Head; Slice 70 of 155
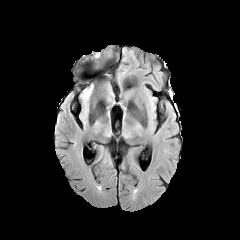
FLAIR MRI.
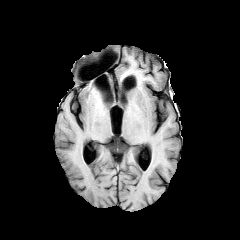
T1-weighted MRI.
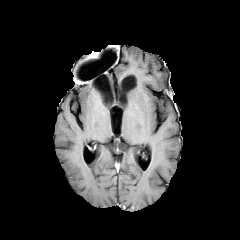
Same slice, post-contrast T1-weighted magnetic resonance.
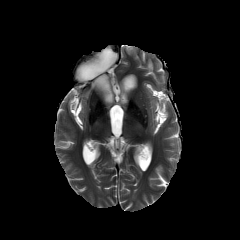
T2-weighted MRI of the same slice.
edema: (106, 88, 112, 102)